Slice 52/90; MRI; Image size 320x320

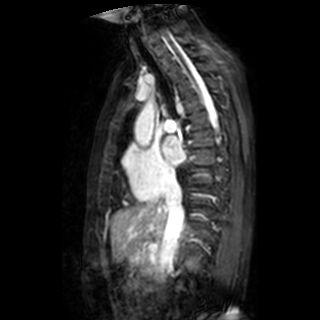
Segmented structures:
* left atrium: <bbox>162, 136, 184, 166</bbox>